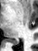

MR image
posterior_hippocampus:
  - x1=13, y1=41, x2=18, y2=44